FLAIR magnetic resonance.
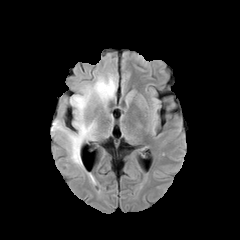
T1-weighted MR image.
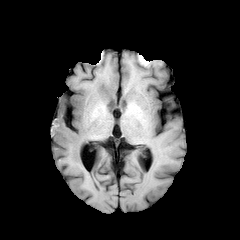
Post-contrast T1-weighted MR image.
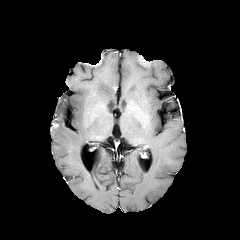
T2-weighted magnetic resonance.
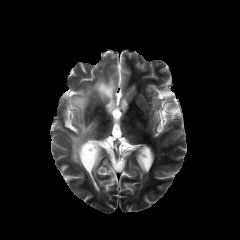
Head
Non-enhancing tumor core = bbox(68, 96, 76, 109).
Edema = bbox(51, 72, 117, 168).